Field of view 700 mm wide, 3.27 mm slice spacing, CT image

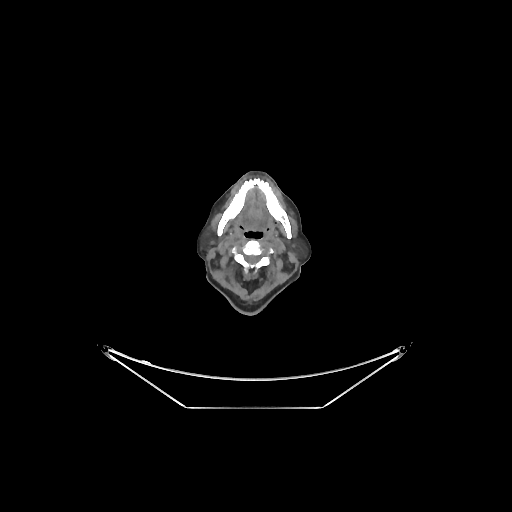 bone: 217:178:291:238, 232:240:272:273